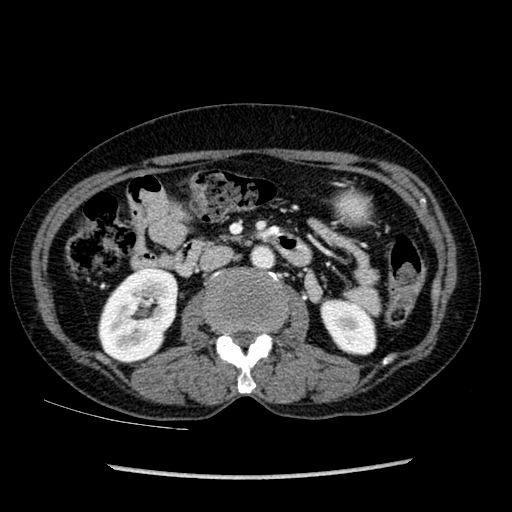 CT slice. Abdomen. kidney: (322, 302, 374, 353), (100, 268, 176, 361)